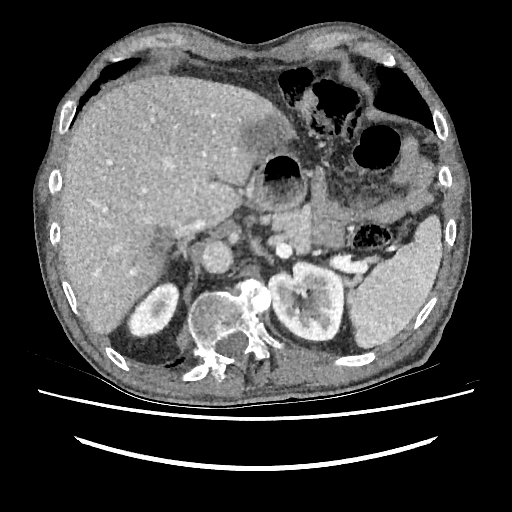

Image size 512x512, CT image

Liver lesion — (left=241, top=116, right=287, bottom=155), (left=142, top=226, right=170, bottom=275).
Liver — (left=61, top=75, right=296, bottom=333).
Kidney — (left=130, top=284, right=177, bottom=335), (left=269, top=263, right=343, bottom=340).